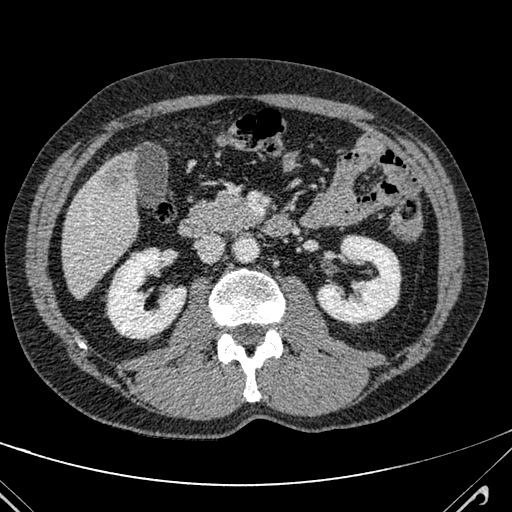
CT scan slice, Abdomen

Liver: region(63, 154, 136, 296).
Hepatic lesion: region(109, 165, 123, 187).